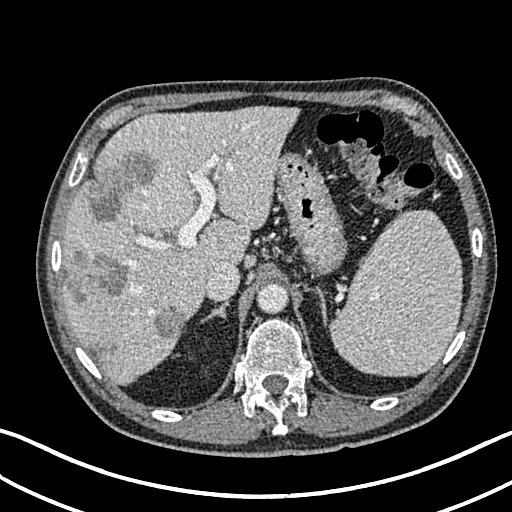 CT; Abdomen
focal_liver_lesion:
  - <bbox>67, 251, 129, 303</bbox>
  - <bbox>154, 306, 185, 341</bbox>
  - <bbox>94, 338, 115, 355</bbox>
  - <bbox>87, 154, 158, 222</bbox>
liver:
  - <bbox>64, 107, 298, 380</bbox>